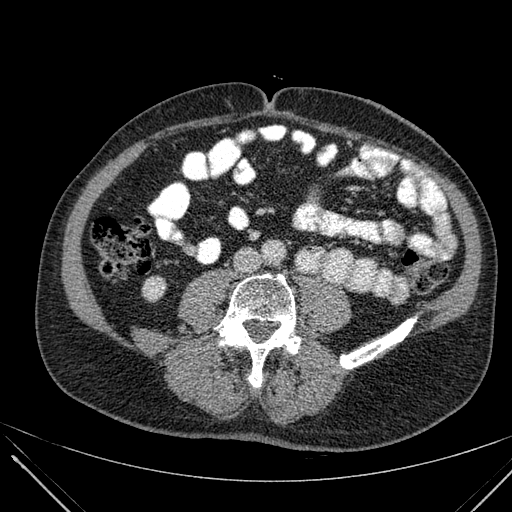
CT slice; 512x512 px

The kidney is located at x1=143 y1=277 x2=164 y2=299.